Head; Slice 88/155
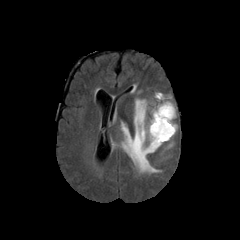
FLAIR MRI.
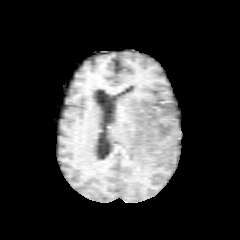
Same slice, T1-weighted MRI.
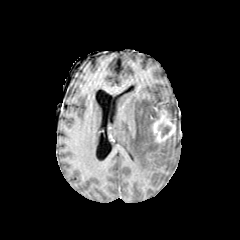
Post-contrast T1-weighted magnetic resonance.
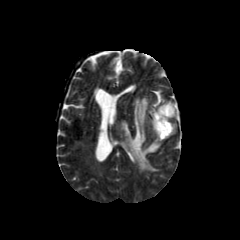
T2-weighted MR.
The non-enhancing tumor core appears at 162,126,170,136. The enhancing tumor lies within 151,100,175,142. 3 edema regions are bounded by 167,101,176,122; 121,99,164,173; 155,92,166,101.